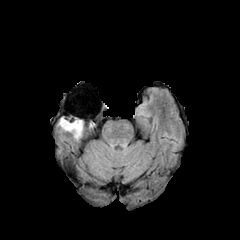
FLAIR MR.
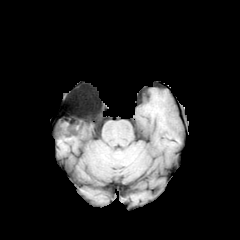
Same slice, T1-weighted MR image.
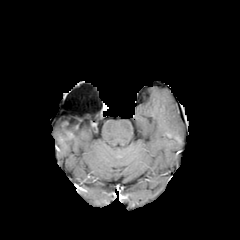
Post-contrast T1-weighted magnetic resonance.
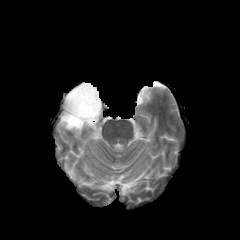
T2-weighted MR image.
240x240.
Segmented structures:
• edema: 58 117 83 139
• non-enhancing tumor core: 66 117 81 125